Field of view 35x44 mm. Slice index 27. MRI.
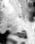

<segmentation>
  <posterior_hippocampus>left=15, top=31, right=25, bottom=37</posterior_hippocampus>
</segmentation>